FLAIR MRI.
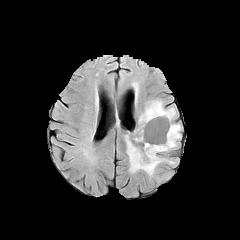
T1-weighted MR image.
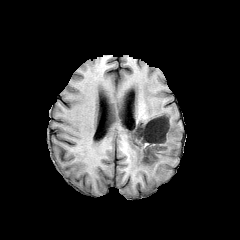
Post-contrast T1-weighted MR.
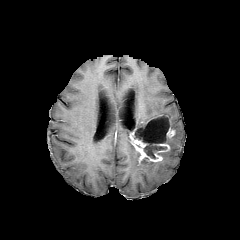
T2-weighted magnetic resonance.
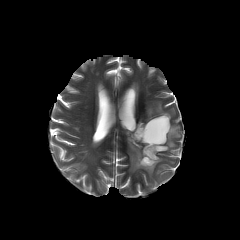
{
  "enhancing_tumor": [
    "x1=130, y1=136, x2=161, y2=162"
  ],
  "non-enhancing_tumor_core": [
    "x1=141, y1=158, x2=155, y2=165",
    "x1=130, y1=116, x2=173, y2=157"
  ],
  "edema": [
    "x1=126, y1=136, x2=167, y2=177",
    "x1=165, y1=123, x2=180, y2=149",
    "x1=138, y1=100, x2=175, y2=127"
  ]
}